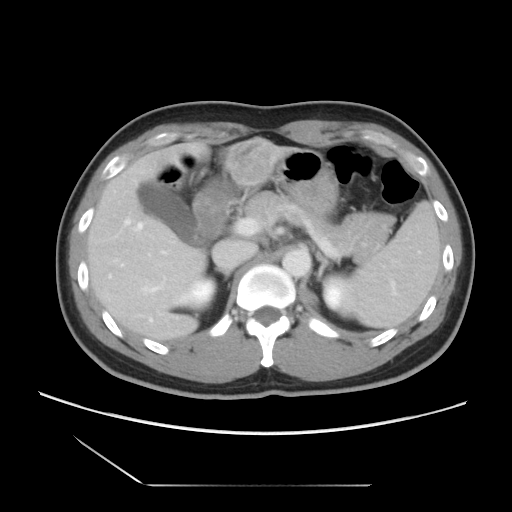

Image size 512x512 | Abdomen | CT scan slice

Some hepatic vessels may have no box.
Annotated regions:
• hepatic vessel: 138:224:141:227
• liver tumor: 227:141:273:183